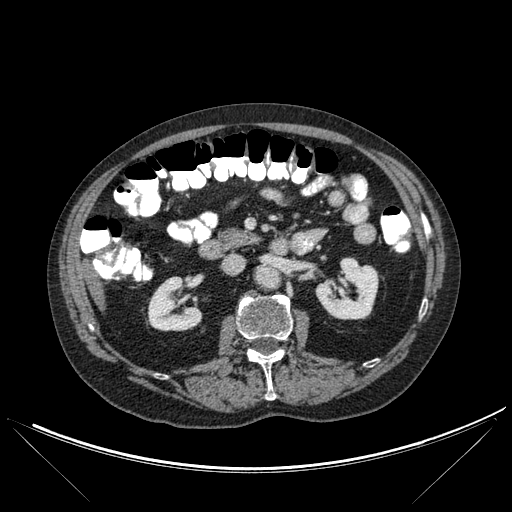

Image size 512x512 | CT image

{"liver": ["x1=87, y1=278, x2=104, y2=308", "x1=83, y1=264, x2=90, y2=274"], "bone": ["x1=236, y1=295, x2=292, y2=339", "x1=247, y1=349, x2=284, y2=400"], "kidney": ["x1=316, y1=258, x2=377, y2=318", "x1=186, y1=276, x2=200, y2=287", "x1=148, y1=277, x2=201, y2=330"]}